MR. Hippocampus. Slice index 10. 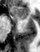

Anterior hippocampus: bounding box bbox(12, 6, 29, 19).